CT; Image size 512x512; Slice 313/826 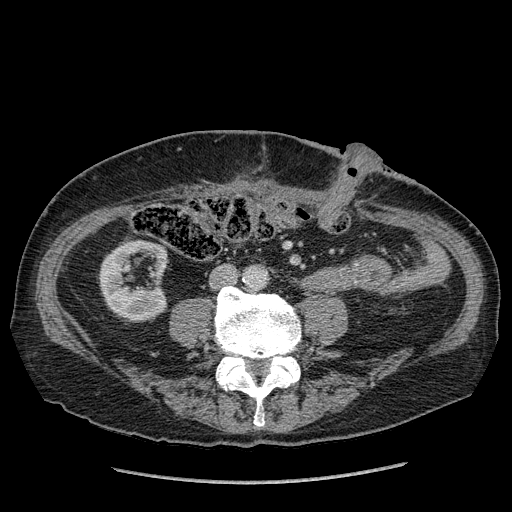 Annotated regions:
• kidney: (100,241,166,320)